Field of view 240x240 mm, Slice 95 of 155, Brain
FLAIR MR.
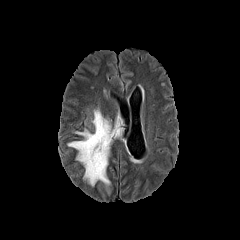
T1-weighted MRI.
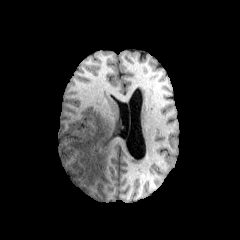
Post-contrast T1-weighted MR.
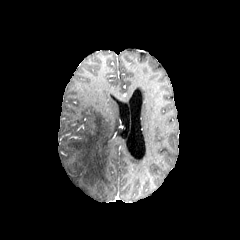
T2-weighted MRI.
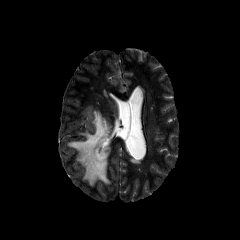
The edema is located at x1=67 y1=108 x2=124 y2=187.